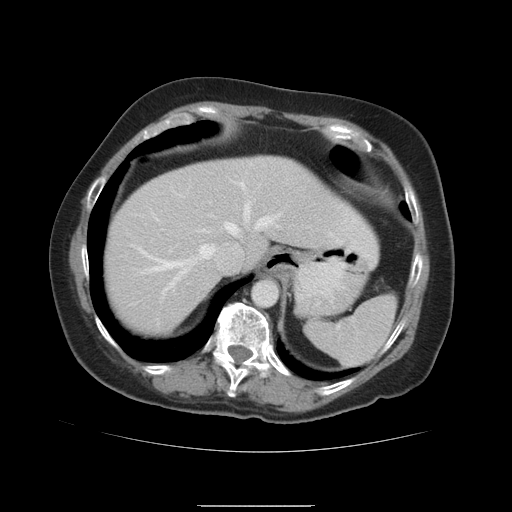
Computed tomography.

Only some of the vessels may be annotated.
7 hepatic vessel regions are located at x1=218 y1=202 x2=280 y2=236, x1=180 y1=195 x2=182 y2=196, x1=199 y1=243 x2=242 y2=264, x1=135 y1=246 x2=194 y2=297, x1=234 y1=182 x2=245 y2=189, x1=330 y1=233 x2=332 y2=236, x1=207 y1=227 x2=213 y2=232.